FLAIR MR image.
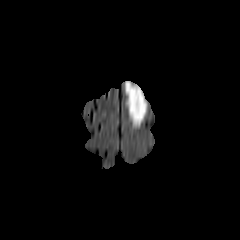
T1-weighted MRI.
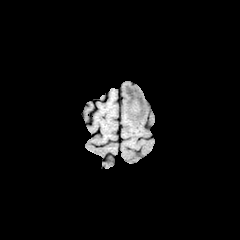
Post-contrast T1-weighted MR image.
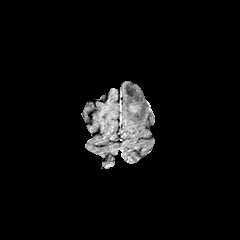
T2-weighted MR.
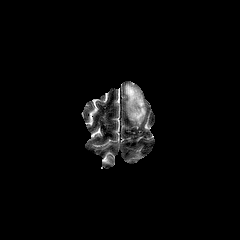
Image size 240x240 | Head
{"edema": ["(left=124, top=81, right=146, bottom=128)"]}